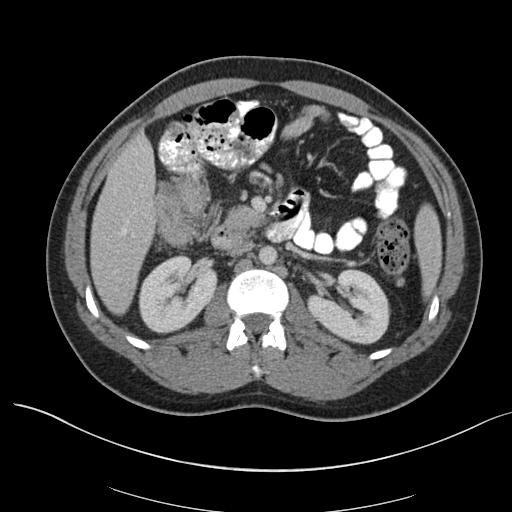 CT image
Segmented structures:
* colon tumor: {"x1": 156, "y1": 174, "x2": 209, "y2": 245}